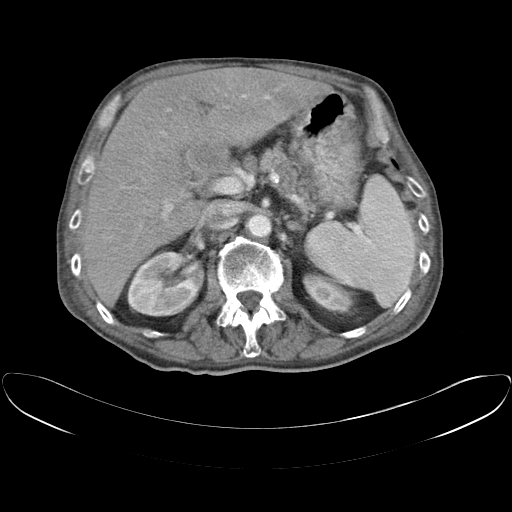
CT. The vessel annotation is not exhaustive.
Hepatic vessel: box=[264, 95, 270, 99]; box=[167, 108, 170, 111]; box=[228, 87, 230, 89]; box=[180, 190, 186, 195]; box=[139, 225, 142, 227]; box=[224, 106, 227, 108]; box=[162, 199, 172, 219]; box=[216, 178, 235, 192]; box=[241, 94, 246, 97]; box=[161, 131, 163, 132]; box=[225, 94, 226, 95].